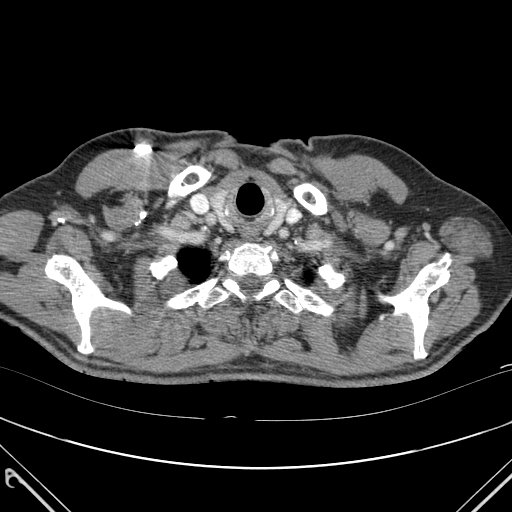 Thorax | Image size 512x512 | CT

Bone — bbox(382, 254, 450, 358); bbox(275, 279, 332, 315); bbox(319, 265, 343, 288); bbox(150, 256, 176, 278); bbox(168, 279, 279, 308); bbox(168, 166, 210, 196); bbox(221, 244, 277, 274); bbox(294, 184, 326, 214); bbox(45, 255, 130, 353).
Lung — bbox(178, 249, 209, 281).